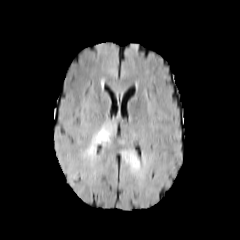
FLAIR magnetic resonance.
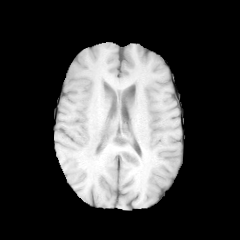
T1-weighted magnetic resonance of the same slice.
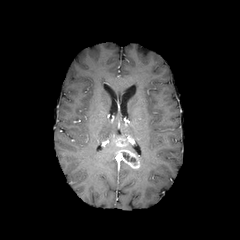
Same slice, post-contrast T1-weighted MR.
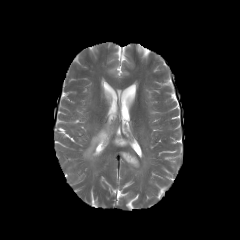
T2-weighted MR image.
240x240 px
The non-enhancing tumor core lies within l=121, t=152, r=136, b=165. The enhancing tumor lies within l=114, t=137, r=140, b=168. The edema is at l=83, t=124, r=112, b=158.